CT
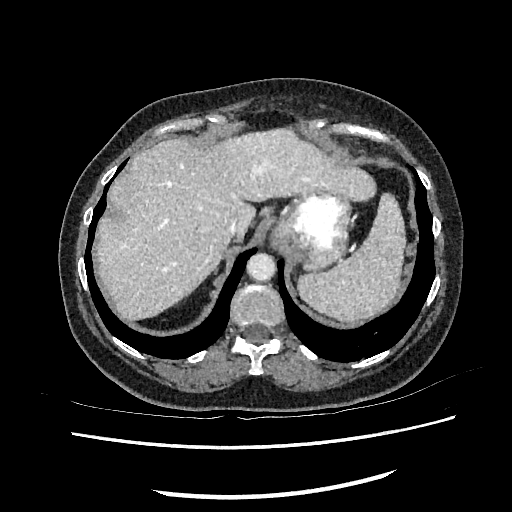

liver: rect(96, 129, 374, 319)